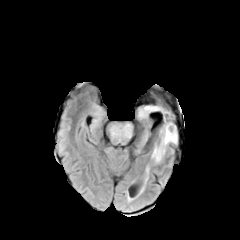
FLAIR MRI.
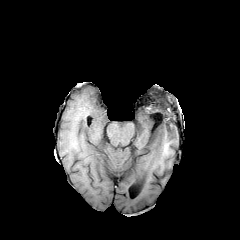
T1-weighted MR of the same slice.
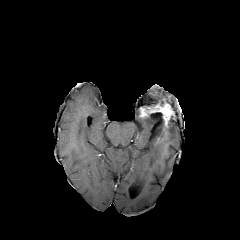
Post-contrast T1-weighted MR image of the same slice.
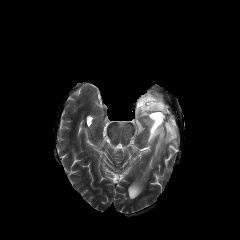
T2-weighted MR image.
Head
2 edema regions are located at <bbox>124, 128, 131, 136</bbox>, <bbox>151, 118, 177, 163</bbox>. The enhancing tumor is located at <bbox>139, 100, 173, 128</bbox>. The non-enhancing tumor core appears at <bbox>150, 111, 173, 143</bbox>.